CT scan slice; Abdomen; Image width 359 mm 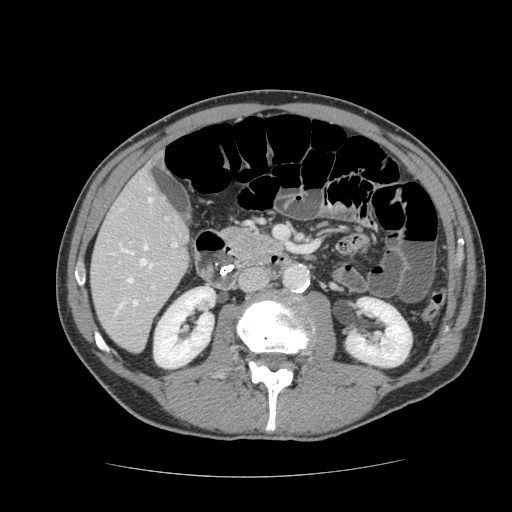

Segmented structures:
• pancreas: {"x1": 223, "y1": 224, "x2": 279, "y2": 268}